Brain, Slice 115/155, Image width 240 mm
FLAIR MRI.
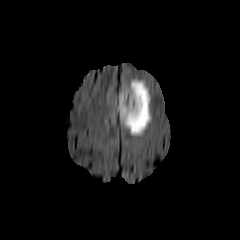
T1-weighted MRI.
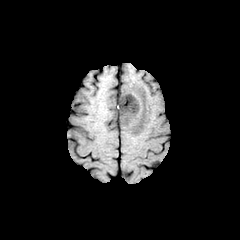
Post-contrast T1-weighted magnetic resonance.
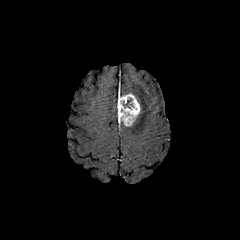
T2-weighted MR.
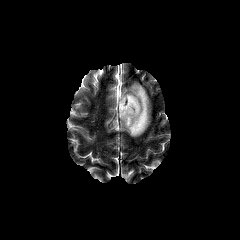
Enhancing tumor: bounding box box(117, 84, 140, 126).
Edema: bounding box box(121, 80, 151, 136).